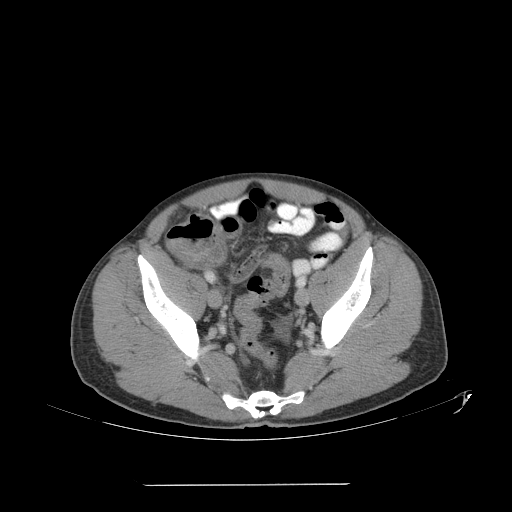
CT slice | 512x512 px

The colon tumor appears at [166, 239, 226, 268].